CT, Slice index 79
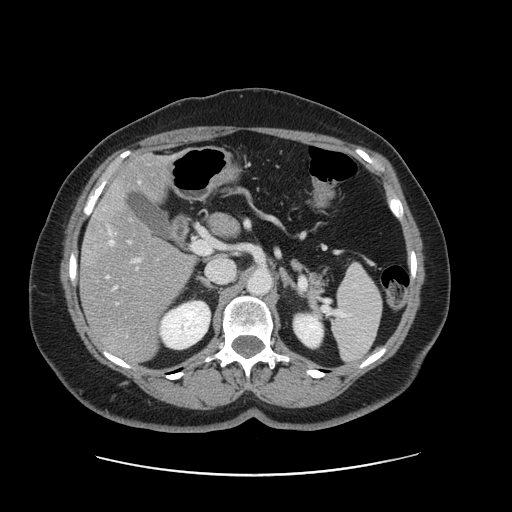
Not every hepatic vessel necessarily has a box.
* hepatic vessel: <bbox>128, 241, 130, 242</bbox>, <bbox>107, 276, 108, 277</bbox>, <bbox>108, 229, 114, 244</bbox>, <bbox>114, 286, 116, 289</bbox>, <bbox>133, 258, 139, 262</bbox>